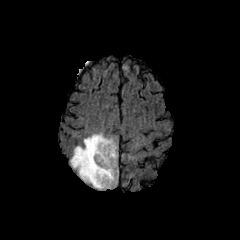
FLAIR magnetic resonance.
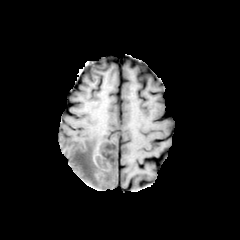
T1-weighted magnetic resonance.
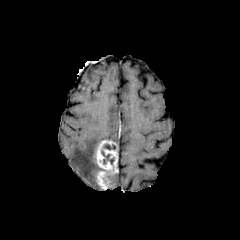
Post-contrast T1-weighted MR image.
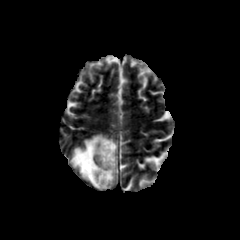
T2-weighted MR image of the same slice.
The edema is at <bbox>70, 133, 113, 188</bbox>. The enhancing tumor lies within <bbox>94, 139, 118, 189</bbox>.